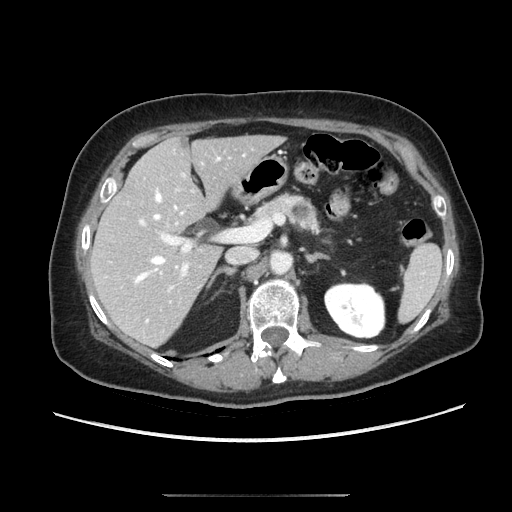

CT slice, Abdomen
The pancreatic tumor is at [x1=291, y1=204, x2=310, y2=219]. The pancreas is located at [x1=255, y1=196, x2=317, y2=231].